Head. Image size 240x240.
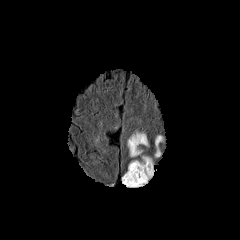
FLAIR MRI.
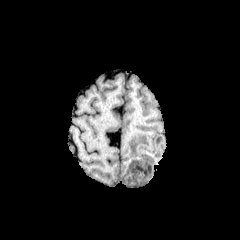
T1-weighted MRI of the same slice.
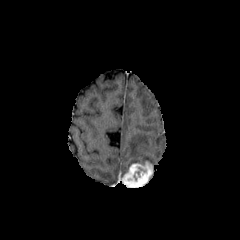
Post-contrast T1-weighted MR of the same slice.
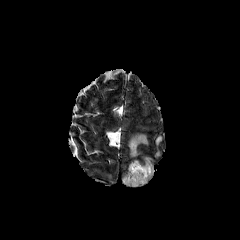
Same slice, T2-weighted MR.
<segmentation>
  <enhancing_tumor>left=122, top=161, right=152, bottom=187</enhancing_tumor>
  <edema>left=127, top=133, right=149, bottom=157; left=155, top=136, right=163, bottom=157; left=129, top=156, right=152, bottom=164</edema>
</segmentation>